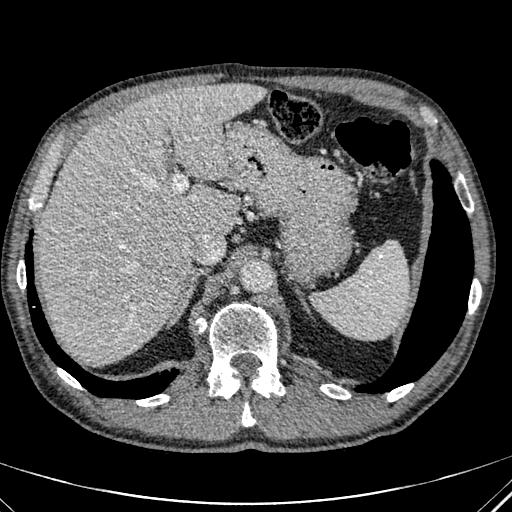
CT slice | 512x512 px | Liver

The liver is located at 39 83 267 363.